512x512 px. Abdomen. Computed tomography.

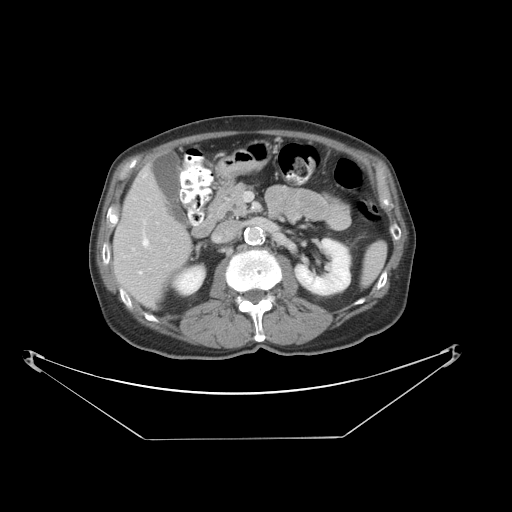 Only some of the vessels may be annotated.
7 hepatic vessel regions appear at (133,198,135,199), (213,236,221,241), (139,271,142,274), (143,173,146,177), (142,229,148,246), (164,239,165,240), (142,219,145,224).